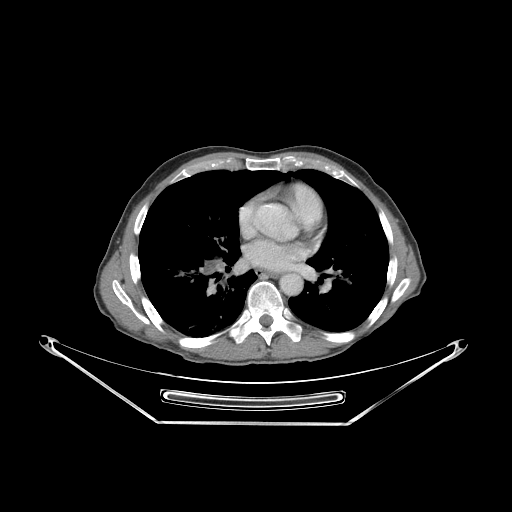 CT image
Bone: bounding box l=369, t=296, r=387, b=324; l=130, t=254, r=139, b=282; l=380, t=211, r=392, b=242; l=325, t=333, r=353, b=342; l=180, t=334, r=219, b=347; l=113, t=280, r=149, b=323; l=230, t=281, r=300, b=344; l=387, t=258, r=396, b=284; l=142, t=298, r=162, b=330; l=246, t=158, r=279, b=169; l=134, t=205, r=146, b=233; l=392, t=279, r=409, b=301.
Lung: bounding box l=138, t=169, r=388, b=336.